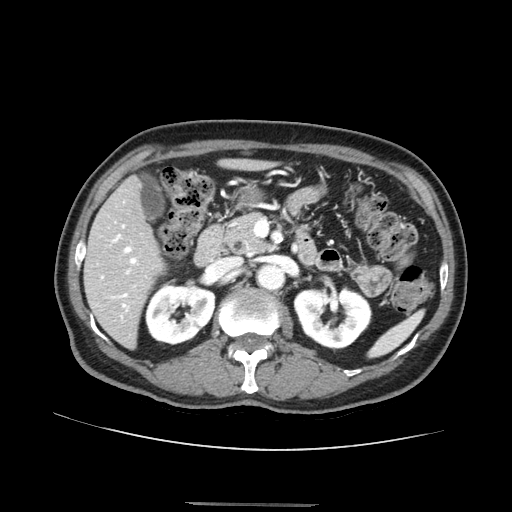 512x512 px, CT image
Annotated regions:
* pancreas: (228, 214, 269, 254)